512x512. Computed tomography.

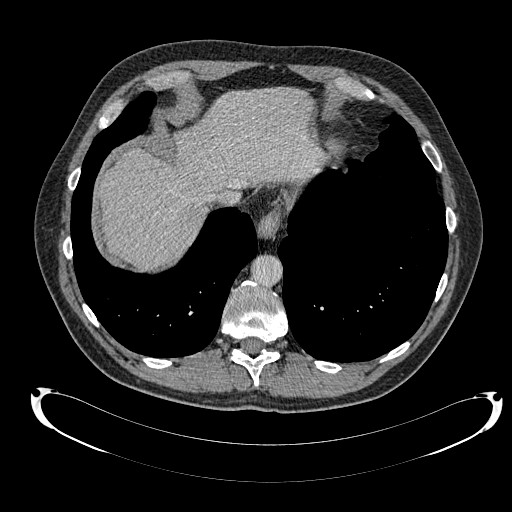 Liver = (99, 88, 326, 270).